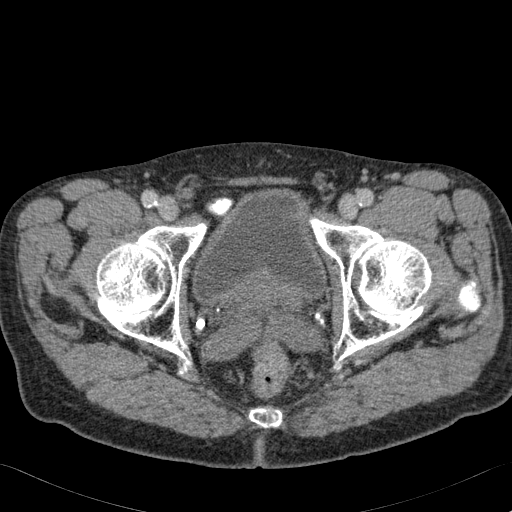 CT slice, Image size 512x512, Lower abdomen
The urinary bladder is bounded by 195 195 327 304.